512x512 px | Abdomen | CT
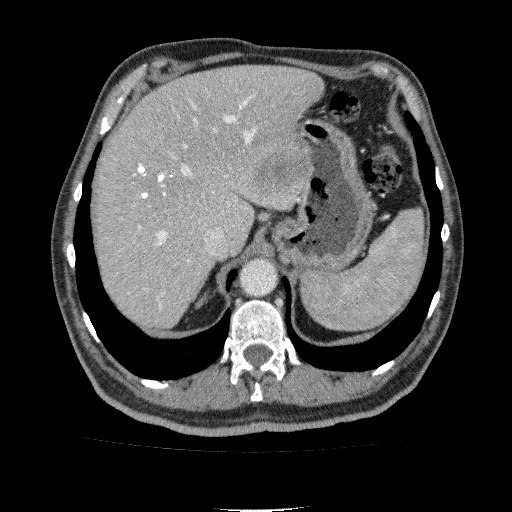

The liver is located at region(93, 67, 323, 333). The hepatic lesion lies within region(253, 148, 309, 195).